Field of view 240x240 mm; Brain; 240x240
FLAIR MR image.
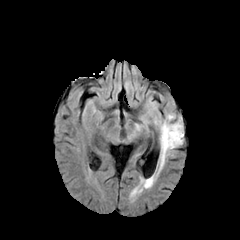
T1-weighted MR image.
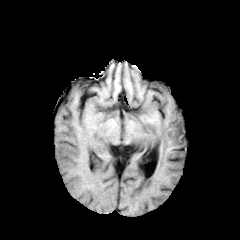
Post-contrast T1-weighted MR.
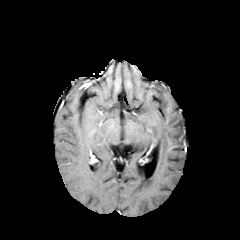
T2-weighted MR.
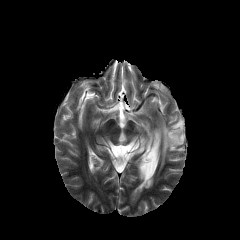
Edema — (130, 112, 183, 199), (135, 123, 143, 135).